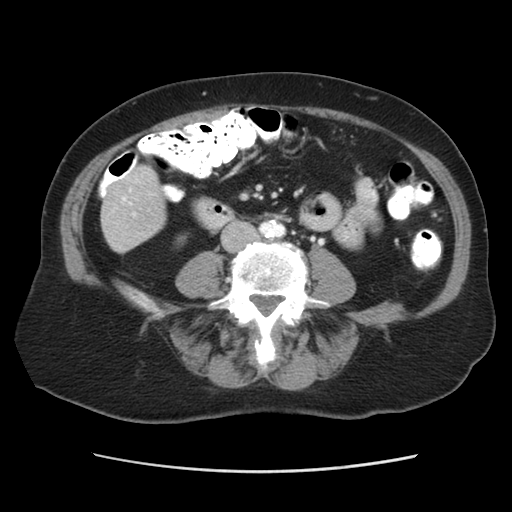 CT.

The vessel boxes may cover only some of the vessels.
The hepatic vessel appears at 122,198,125,201.